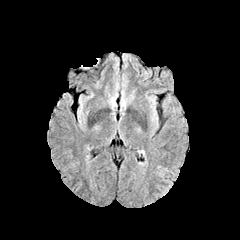
FLAIR MRI.
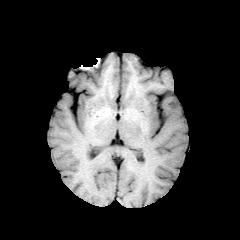
T1-weighted magnetic resonance.
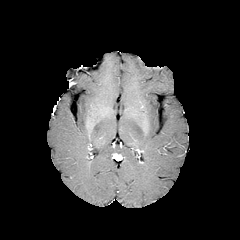
Post-contrast T1-weighted magnetic resonance of the same slice.
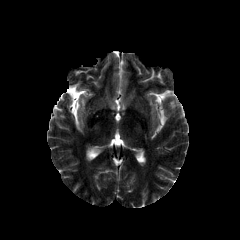
T2-weighted MRI.
Brain
The edema is at 149 98 157 124.